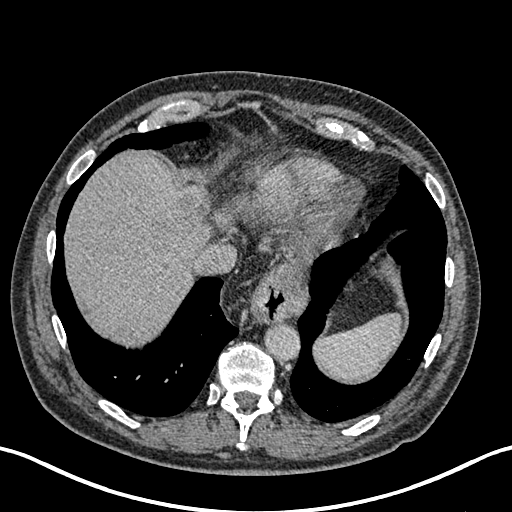

CT image; Abdomen
<segmentation>
  <hepatic_lesion>(left=177, top=191, right=208, bottom=229)</hepatic_lesion>
  <liver>(left=214, top=210, right=229, bottom=226), (left=66, top=151, right=209, bottom=342)</liver>
</segmentation>